240x240 px. Brain.
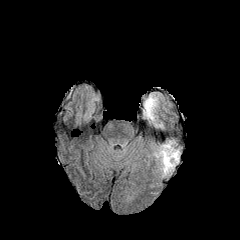
FLAIR MRI.
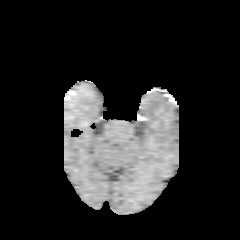
Same slice, T1-weighted MR image.
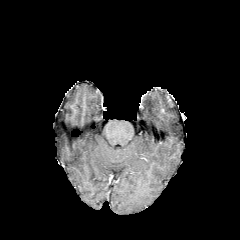
Same slice, post-contrast T1-weighted magnetic resonance.
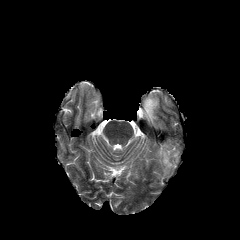
T2-weighted magnetic resonance.
edema:
  - (left=152, top=140, right=182, bottom=177)
  - (left=141, top=92, right=164, bottom=127)